CT; Abdomen; 512x512

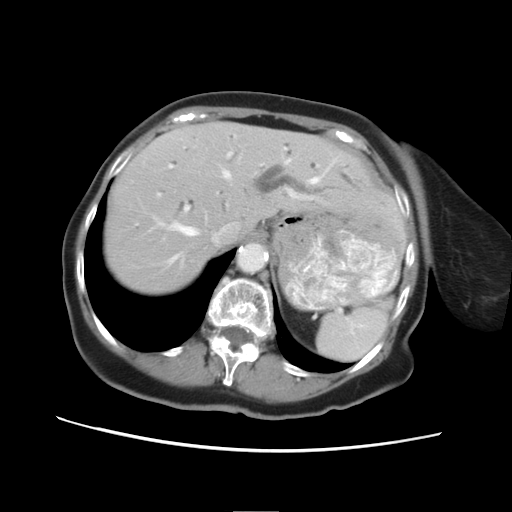
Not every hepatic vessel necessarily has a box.
hepatic vessel: rect(169, 222, 200, 235); rect(212, 222, 238, 245); rect(310, 177, 318, 183); rect(184, 205, 189, 210); rect(288, 190, 305, 198); rect(159, 222, 163, 225)